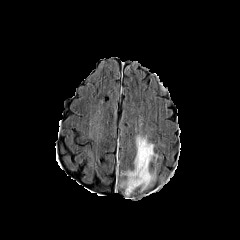
FLAIR MRI.
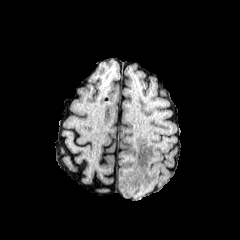
T1-weighted MR image.
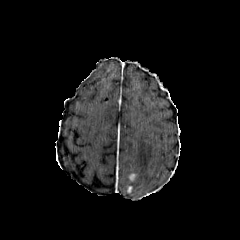
Post-contrast T1-weighted magnetic resonance.
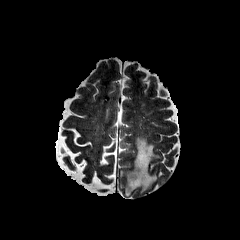
T2-weighted MR image of the same slice.
240x240 px. Head.
The enhancing tumor appears at 128 173 136 182. The edema is located at 119 135 159 196.